Head, Image size 240x240, Slice 90/155
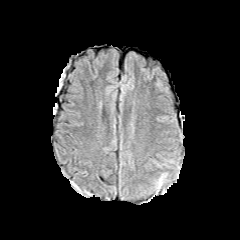
FLAIR MRI.
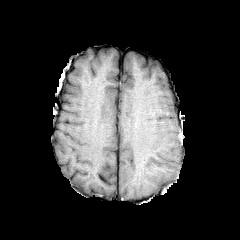
T1-weighted MRI.
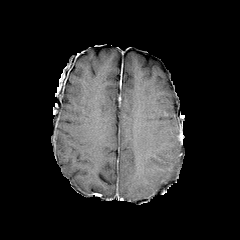
Post-contrast T1-weighted MRI.
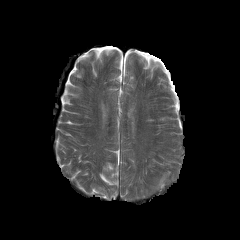
T2-weighted magnetic resonance.
<segmentation>
  <edema>region(156, 175, 165, 188)</edema>
</segmentation>